512x512; Computed tomography; Slice 509 of 841; Liver
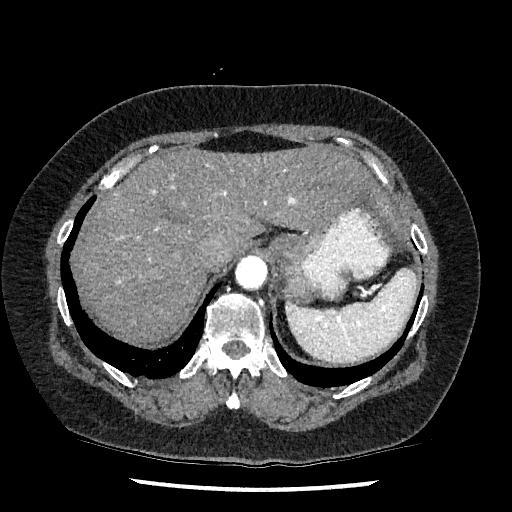 Focal liver lesion: bounding box 354 193 373 209.
Liver: bounding box 75 148 399 343.